Image size 240x240.
FLAIR MRI.
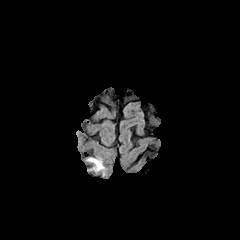
T1-weighted MR.
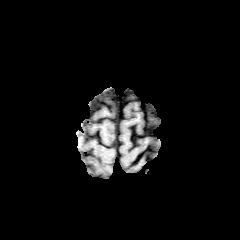
Post-contrast T1-weighted MRI.
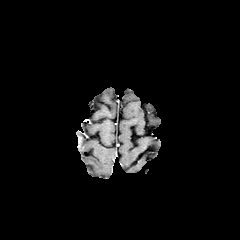
T2-weighted MR image.
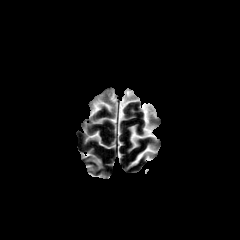
Edema: bounding box <bbox>87, 157, 105, 175</bbox>.